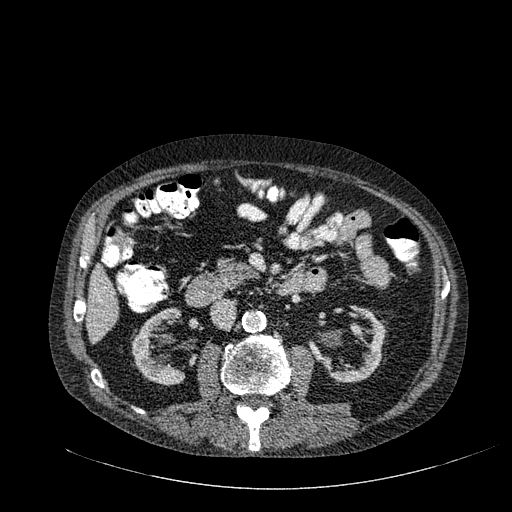

CT slice

{
  "kidney": [
    "(189, 317, 198, 328)",
    "(132, 308, 194, 385)",
    "(307, 305, 386, 382)",
    "(330, 330, 341, 347)",
    "(189, 354, 197, 366)"
  ],
  "liver": [
    "(88, 265, 117, 341)"
  ]
}